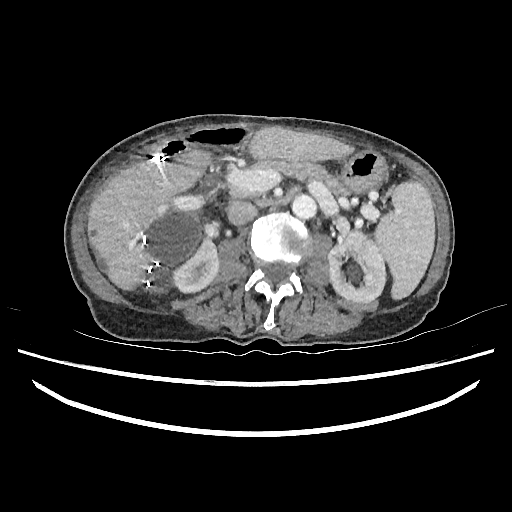

512x512, Computed tomography
Kidney at [x1=174, y1=223, x2=218, y2=292], [x1=328, y1=230, x2=384, y2=302].
Liver lesion at [x1=94, y1=252, x2=104, y2=268], [x1=144, y1=210, x2=201, y2=294].
Liver at [x1=88, y1=150, x2=210, y2=290], [x1=249, y1=127, x2=352, y2=161].